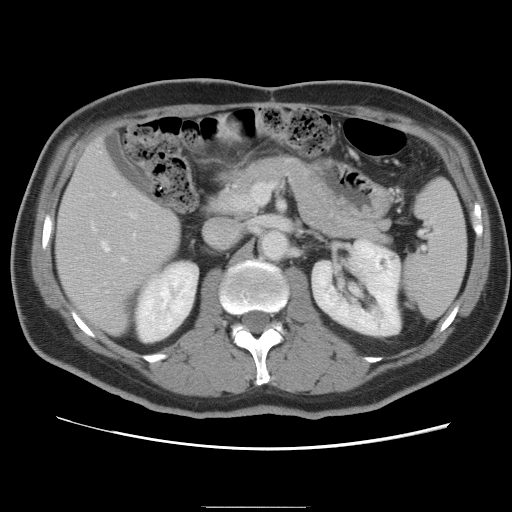
Liver; CT scan slice; 512x512
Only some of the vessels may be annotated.
Hepatic vessel: bounding box box=[121, 257, 125, 260]; box=[91, 223, 95, 230]; box=[133, 234, 134, 236]; box=[101, 241, 108, 250]; box=[112, 192, 114, 194]; box=[129, 212, 135, 216].